FLAIR MR.
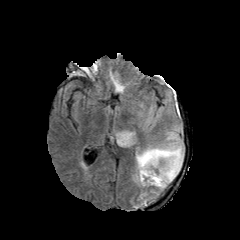
T1-weighted MRI.
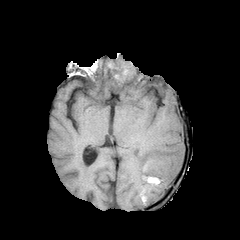
Post-contrast T1-weighted MR image.
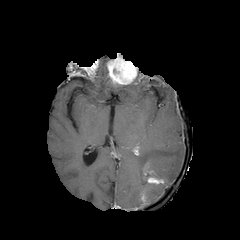
T2-weighted MR.
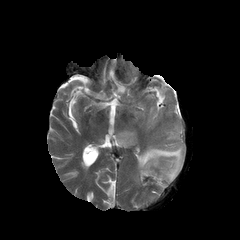
Brain
2 enhancing tumor regions are bounded by x1=108, y1=58, x2=135, y2=85; x1=148, y1=178, x2=163, y2=183. 2 edema regions are bounded by x1=136, y1=122, x2=184, y2=190; x1=113, y1=83, x2=128, y2=93. 2 non-enhancing tumor core regions are bounded by x1=113, y1=58, x2=137, y2=82; x1=143, y1=168, x2=166, y2=184.